Field of view 407 mm wide, 1.50 mm slice spacing. CT. Slice index 309. Liver. 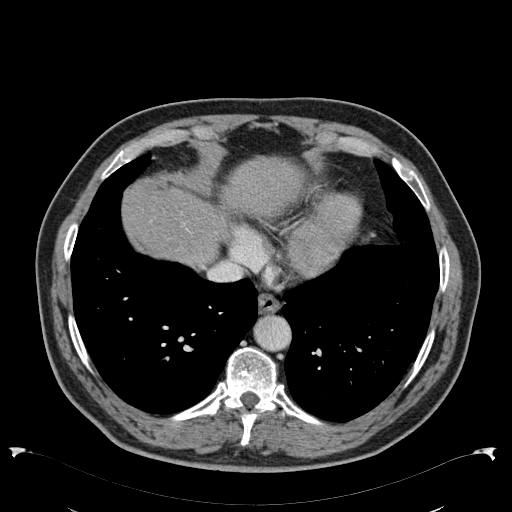 * liver: x1=123 y1=158 x2=303 y2=264